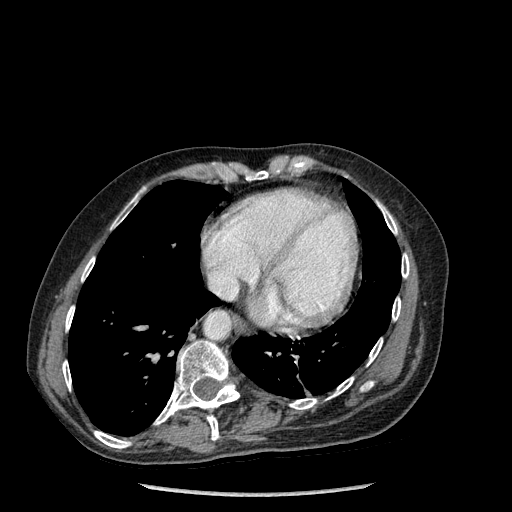
Thorax | 512x512 | CT slice
Annotated regions:
* lung: (68,180,226,436), (232,179,400,398)
* bone: (367,338,382,366), (65,306,74,331), (81,256,94,281), (94,431,131,448), (401,253,409,278), (392,297,400,320), (289,398,316,409), (360,381,373,391), (154,340,239,440), (111,189,143,229), (62,360,71,391), (326,377,353,399), (378,203,397,234), (245,170,268,180)